CT

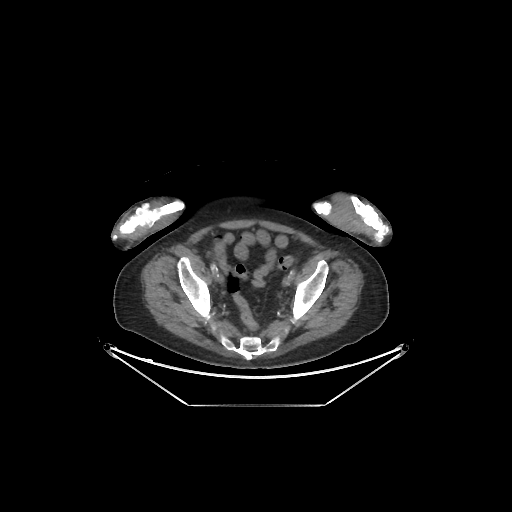

bone:
  - bbox=[314, 202, 331, 214]
  - bbox=[291, 260, 328, 323]
  - bbox=[351, 196, 388, 240]
  - bbox=[221, 335, 279, 359]
  - bbox=[119, 201, 183, 236]
  - bbox=[177, 257, 210, 320]